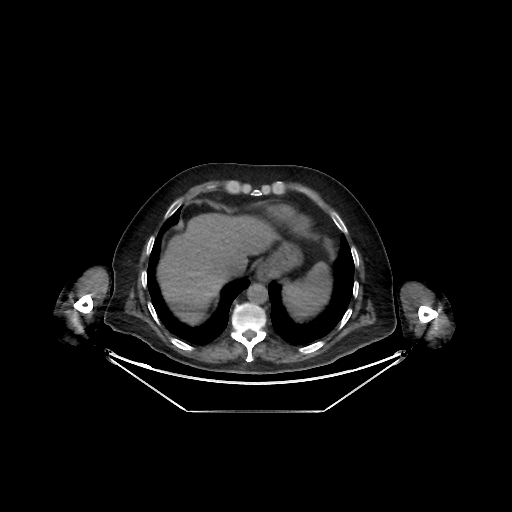

CT scan slice.

Liver at x1=157, y1=214, x2=273, y2=324.